CT scan slice, Abdomen 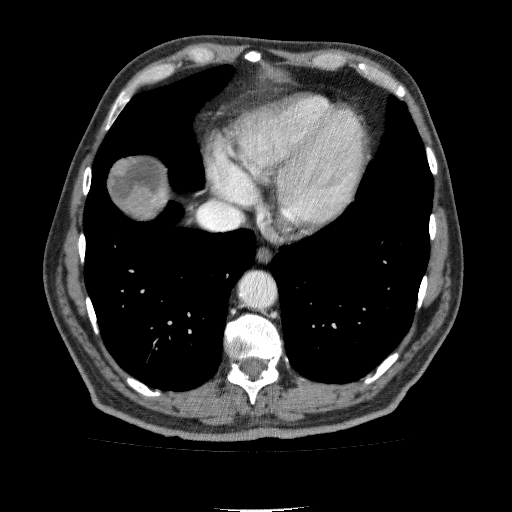
Liver = (242, 110, 273, 131), (152, 180, 172, 217).
Focal liver lesion = (106, 155, 169, 220).